Slice index 93. Computed tomography.

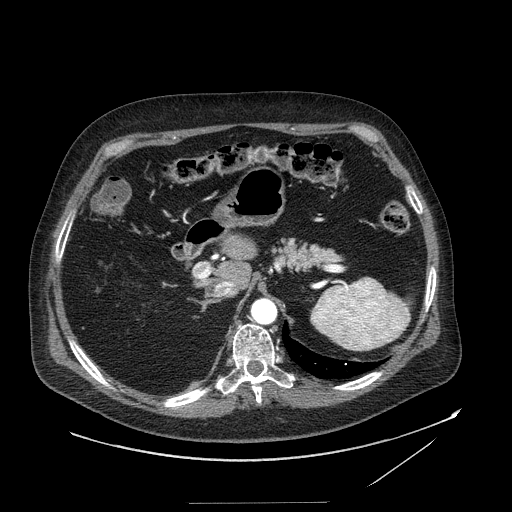

Findings:
- pancreas: [x1=270, y1=238, x2=344, y2=273]